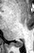
MRI slice. Posterior hippocampus at rect(12, 41, 22, 47).